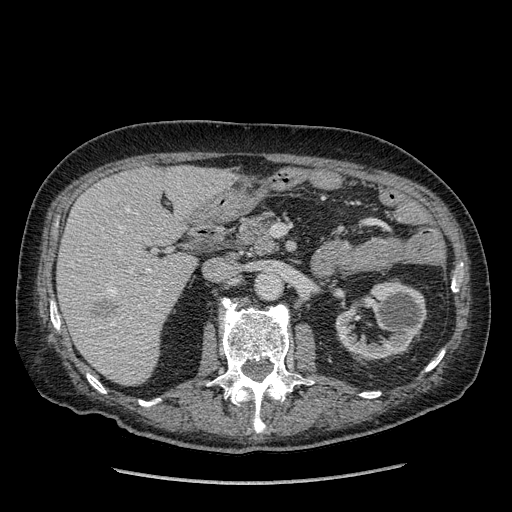

Computed tomography; 512x512 px

The focal liver lesion appears at (91, 300, 117, 321). The liver is bounded by (57, 166, 233, 386). The kidney lies within (335, 282, 426, 359).